Image size 512x512; Liver; CT slice

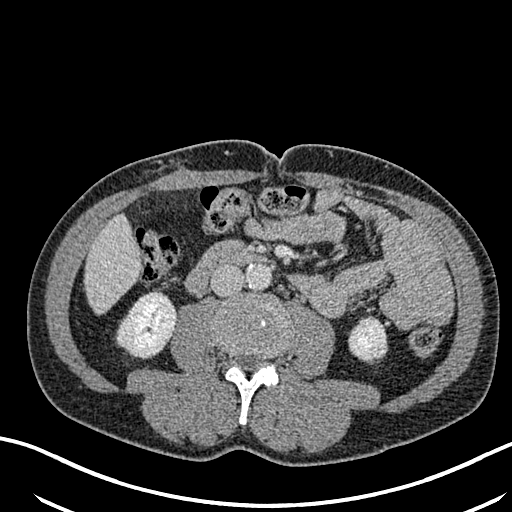

2 kidney regions are bounded by region(118, 293, 175, 356); region(349, 319, 385, 359). The liver is at region(85, 215, 138, 314).